Abdomen; Slice 36/88; Field of view 360 mm wide, 2.50 mm slice spacing; CT image; 512x512

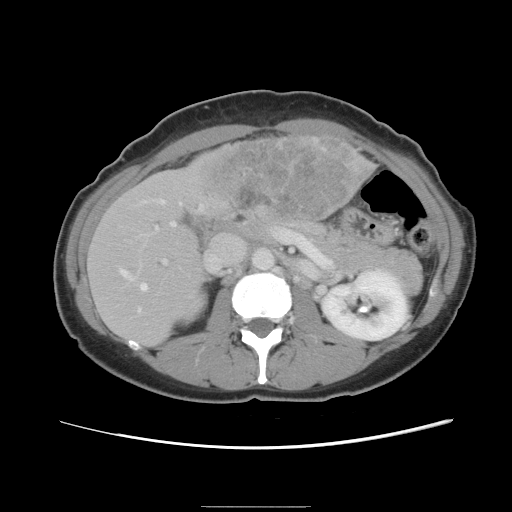 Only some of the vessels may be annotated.
Hepatic vessel: bounding box (142, 200, 146, 202), (272, 228, 328, 264), (199, 204, 202, 209), (155, 226, 158, 231), (162, 259, 165, 261), (141, 234, 146, 236), (179, 201, 180, 203), (118, 267, 128, 276), (211, 237, 245, 273), (140, 283, 146, 289), (155, 198, 163, 202), (138, 309, 139, 311), (170, 222, 174, 224).
Liver tumor: bounding box (190, 139, 370, 221).